Slice 121/155. Head.
FLAIR MR image.
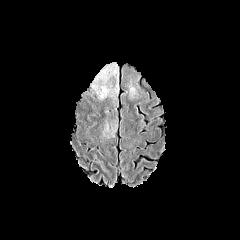
T1-weighted MR image.
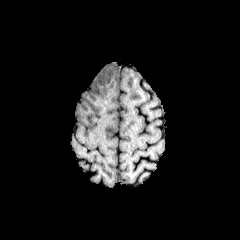
Post-contrast T1-weighted MRI.
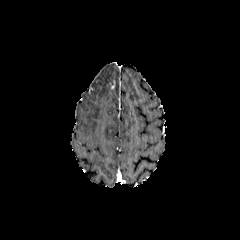
T2-weighted magnetic resonance.
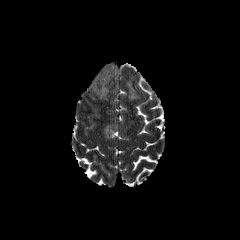
Edema — 100,87,107,97; 110,65,118,81.